Slice 35 of 40, CT scan slice, Liver

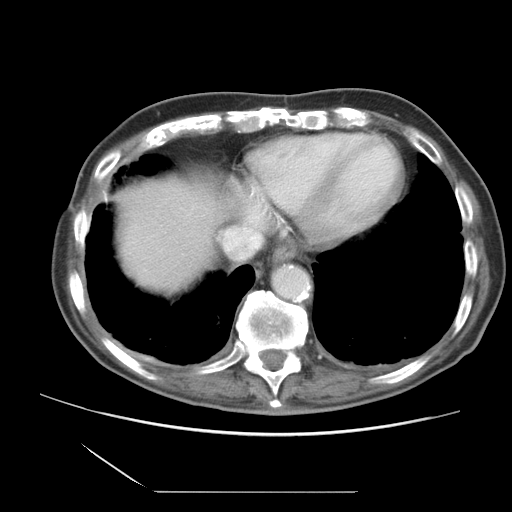

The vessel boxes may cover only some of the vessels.
hepatic_vessel:
  - (222, 205, 265, 259)